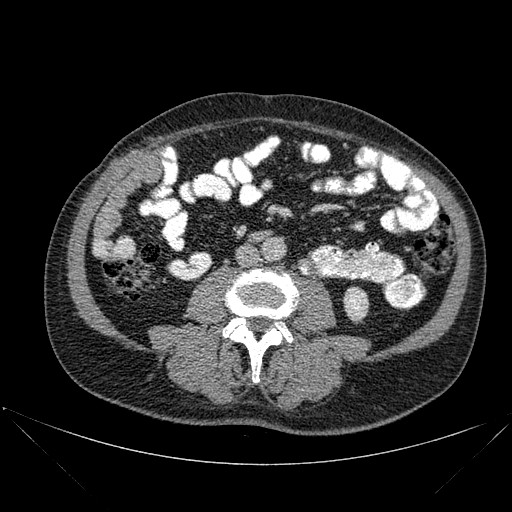

Computed tomography
The bone is bounded by left=223, top=269, right=297, bottom=382. The kidney is located at left=344, top=287, right=368, bottom=320.